Liver. CT scan slice. Image size 512x512. Slice 399/771. 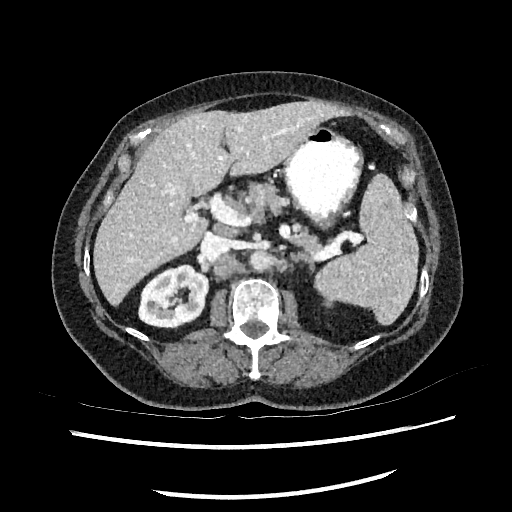
Kidney = (139,265,207,326).
Liver = (93,100,343,305).